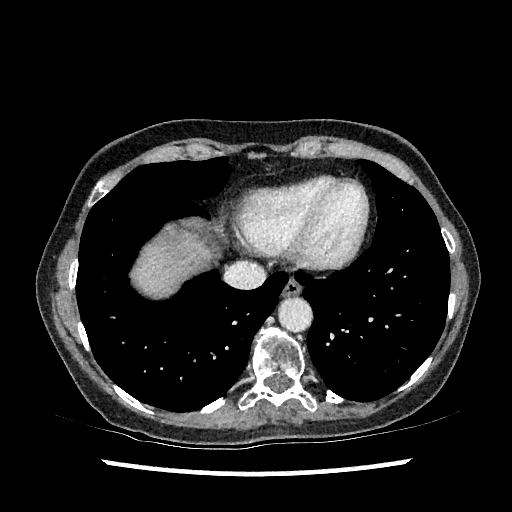 Image size 512x512, CT
• liver: box=[135, 235, 210, 294]